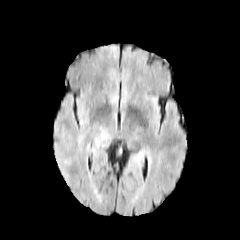
FLAIR MR image.
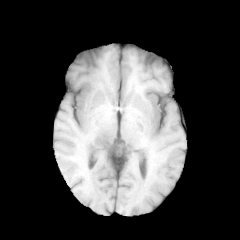
T1-weighted magnetic resonance.
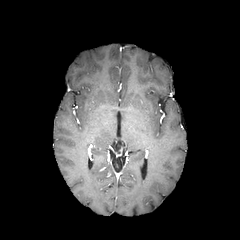
Post-contrast T1-weighted MRI of the same slice.
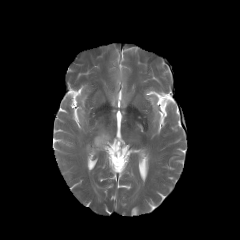
T2-weighted MR.
Head
edema: (95, 135, 108, 144)